Slice 101/155 | 240x240 px
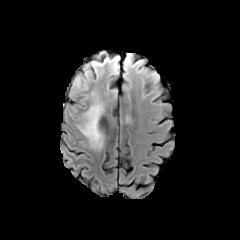
FLAIR magnetic resonance.
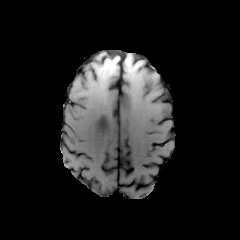
T1-weighted MR image of the same slice.
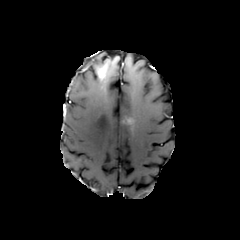
Post-contrast T1-weighted MRI.
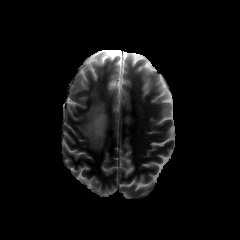
T2-weighted MR image of the same slice.
<segmentation>
  <non-enhancing_tumor_core>84,52,118,76</non-enhancing_tumor_core>
  <edema>78,65,96,89; 77,92,103,149; 122,59,147,77</edema>
  <enhancing_tumor>104,58,117,67</enhancing_tumor>
</segmentation>